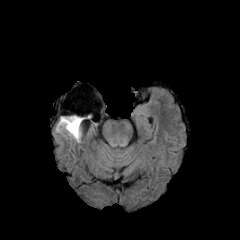
FLAIR MR.
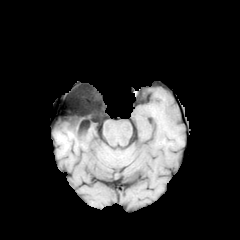
Same slice, T1-weighted MR image.
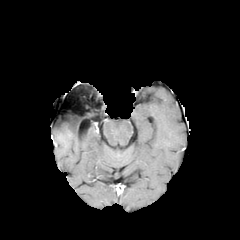
Post-contrast T1-weighted magnetic resonance.
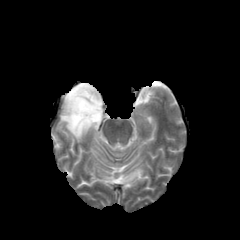
T2-weighted MR image.
Head | 240x240
{
  "non-enhancing_tumor_core": [
    "left=61, top=114, right=93, bottom=133"
  ],
  "edema": [
    "left=56, top=118, right=82, bottom=142"
  ]
}